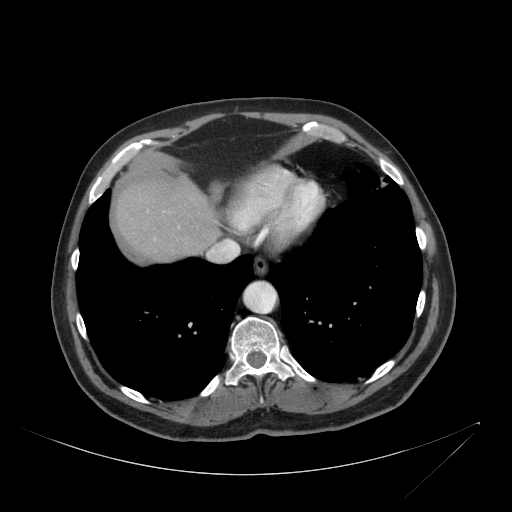

CT
The liver is bounded by box(116, 174, 219, 261).